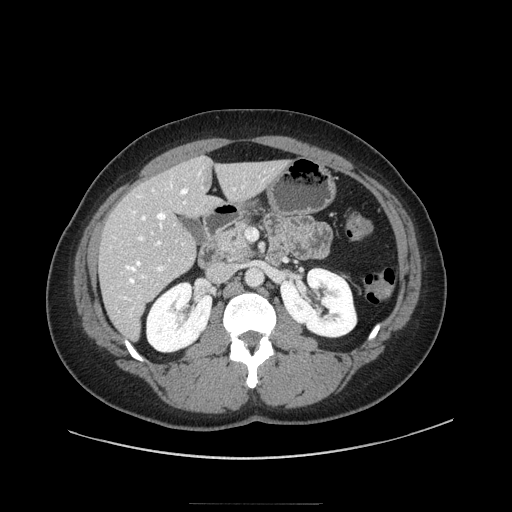
CT.

Annotated regions:
• pancreas: box=[216, 219, 255, 263]
• pancreatic tumor: box=[226, 239, 254, 258]